Slice 37 of 45, Computed tomography 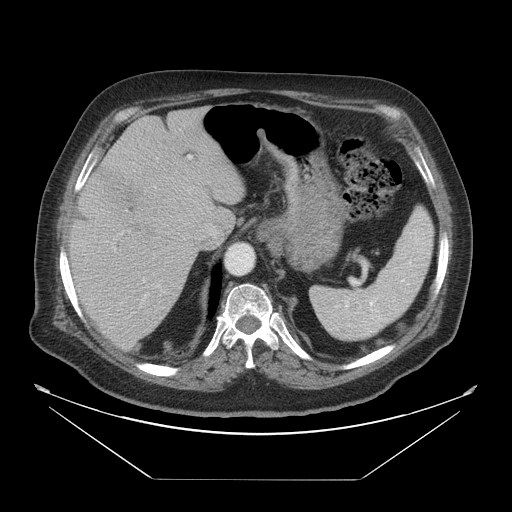
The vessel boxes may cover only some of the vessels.
Liver tumor: 95:165:144:212, 121:222:145:241.
Hepatic vessel: 197:224:228:249, 187:155:191:158, 196:236:204:239.